CT scan slice.
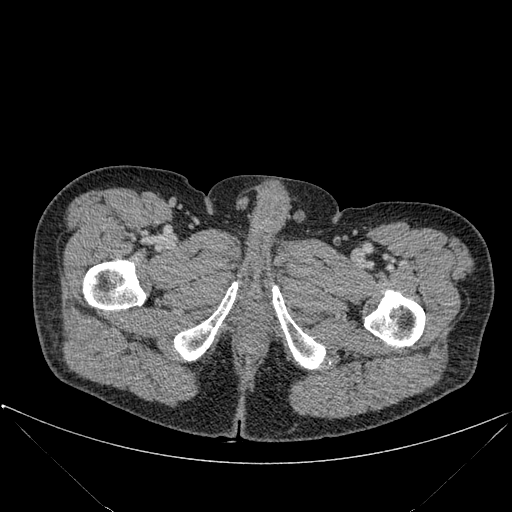

4 bone regions are located at {"x1": 364, "y1": 290, "x2": 425, "y2": 347}, {"x1": 83, "y1": 260, "x2": 145, "y2": 310}, {"x1": 174, "y1": 282, "x2": 237, "y2": 360}, {"x1": 272, "y1": 286, "x2": 325, "y2": 369}.